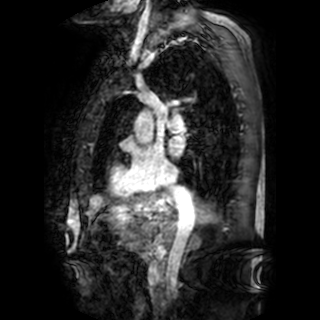
MR image | Cardiac
Left atrium: bounding box rect(169, 136, 184, 155).